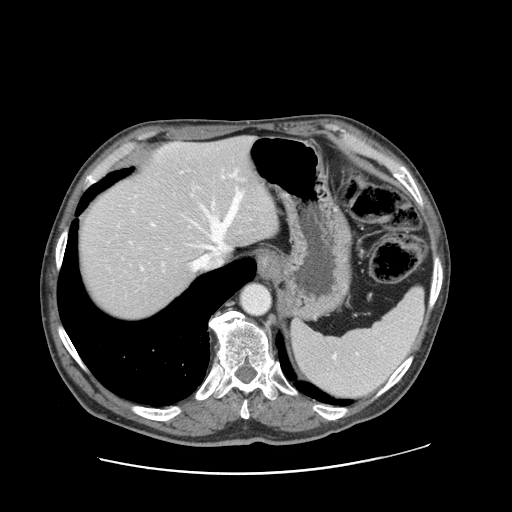 Liver. CT. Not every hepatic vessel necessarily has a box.
{
  "hepatic_vessel": [
    "l=222, t=176, r=224, b=177",
    "l=213, t=202, r=214, b=204",
    "l=152, t=224, r=154, b=225",
    "l=232, t=173, r=234, b=176",
    "l=200, t=191, r=241, b=254",
    "l=193, t=261, r=197, b=268"
  ]
}